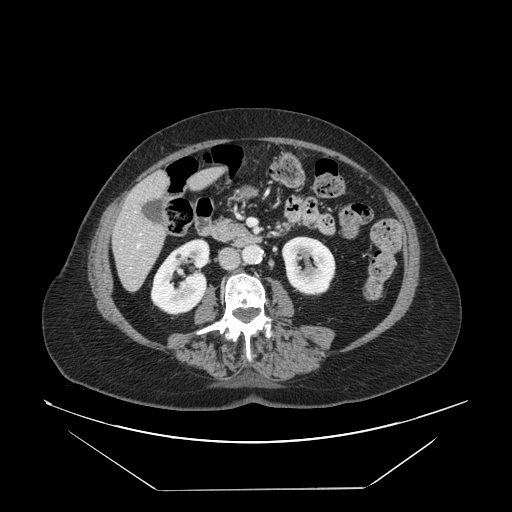 CT
pancreas:
  - bbox(202, 218, 244, 242)